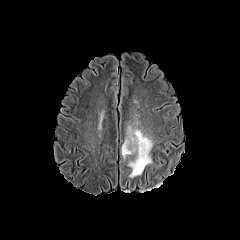
FLAIR magnetic resonance.
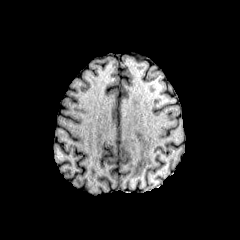
T1-weighted magnetic resonance of the same slice.
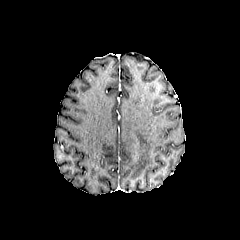
Post-contrast T1-weighted MR image.
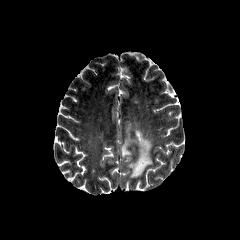
T2-weighted magnetic resonance.
Brain
edema: 121, 122, 153, 177